Slice index 317. Abdomen. CT scan slice.

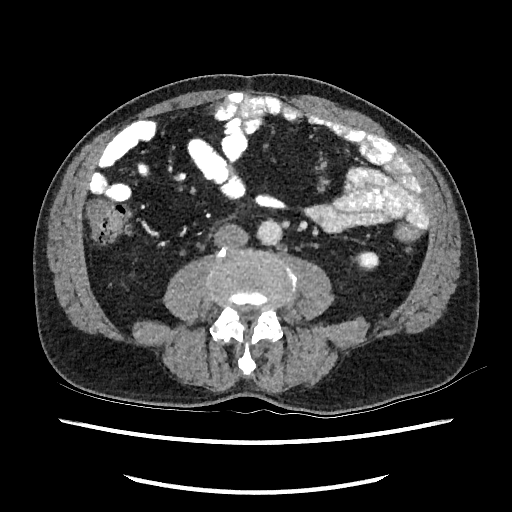 Kidney at (356,252,378,268).